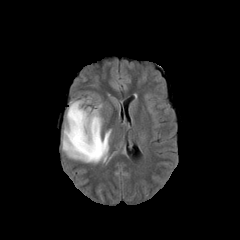
FLAIR MR.
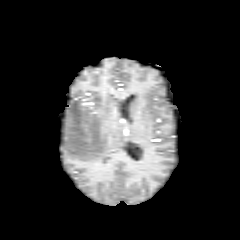
T1-weighted MRI of the same slice.
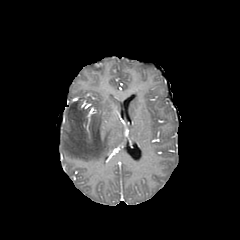
Post-contrast T1-weighted magnetic resonance.
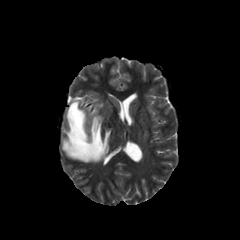
T2-weighted MR image.
Edema: left=62, top=100, right=110, bottom=162.